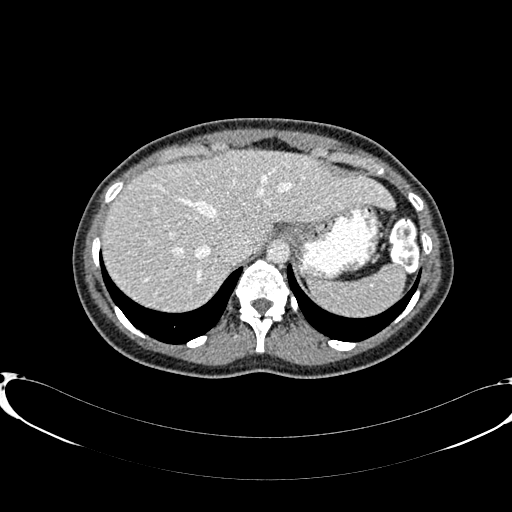

Abdomen; CT slice
Liver: bbox=[103, 150, 393, 311].